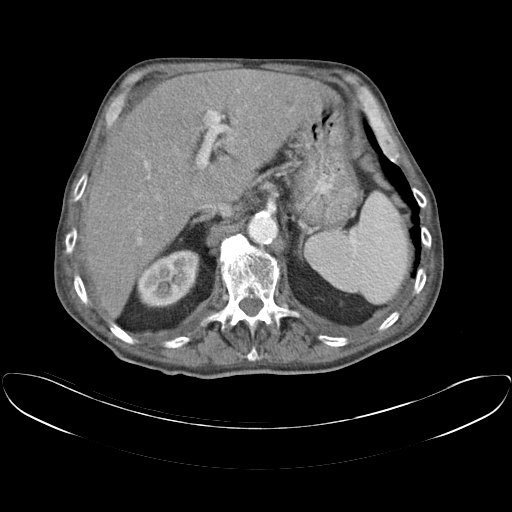

CT slice
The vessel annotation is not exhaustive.
Hepatic vessel at [x1=209, y1=137, x2=211, y2=143], [x1=183, y1=111, x2=185, y2=112], [x1=147, y1=175, x2=149, y2=178], [x1=205, y1=109, x2=222, y2=133], [x1=236, y1=89, x2=239, y2=91], [x1=197, y1=146, x2=208, y2=167], [x1=160, y1=216, x2=162, y2=218], [x1=144, y1=162, x2=148, y2=168], [x1=176, y1=181, x2=178, y2=184], [x1=138, y1=229, x2=139, y2=231], [x1=156, y1=195, x2=159, y2=199], [x1=137, y1=237, x2=142, y2=244], [x1=227, y1=128, x2=238, y2=141], [x1=219, y1=106, x2=220, y2=107].